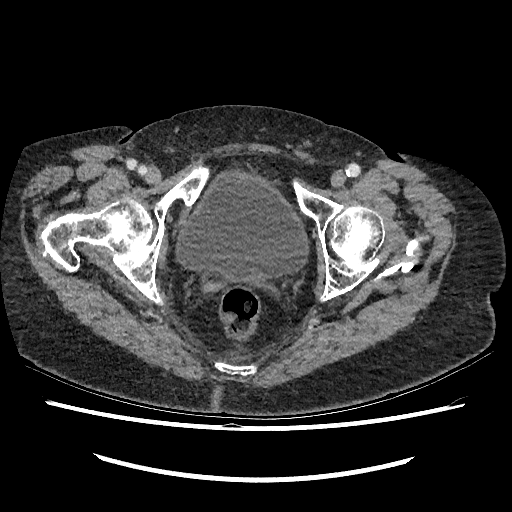
Pelvis; Computed tomography

• urinary bladder: <box>175,174,308,288</box>